CT slice, Slice index 55, 512x512 px 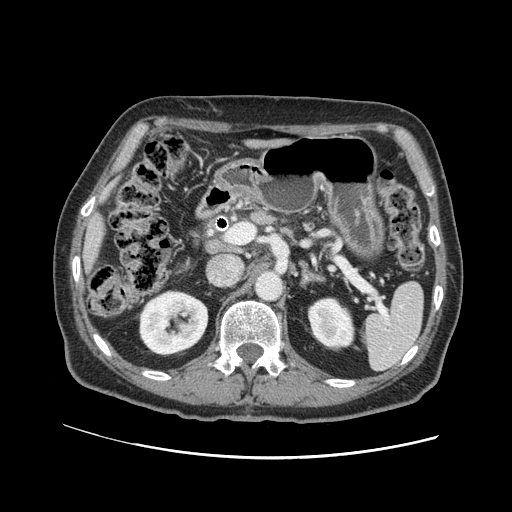 The pancreas lies within 200,205,278,239.